Slice 129 of 322, CT slice

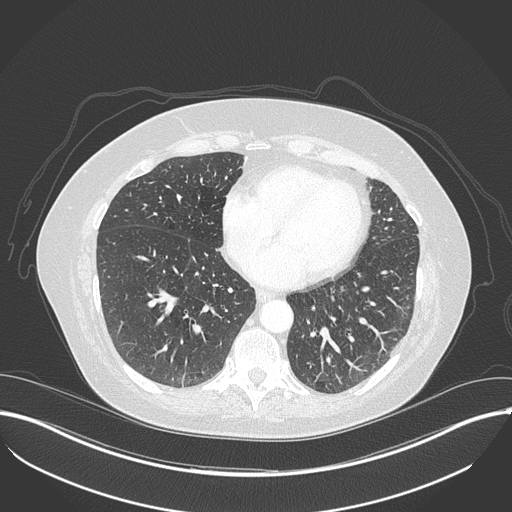 lung_tumor:
  - (left=176, top=373, right=184, bottom=383)